Image width 344 mm; CT scan slice; 512x512 px 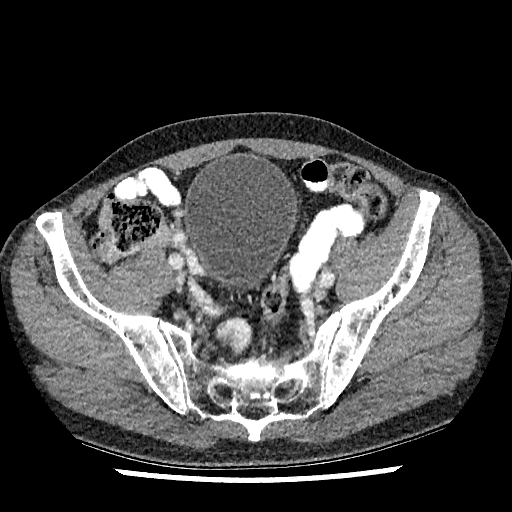
urinary_bladder:
  - (x1=185, y1=156, x2=295, y2=289)